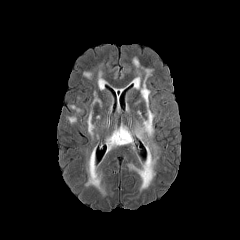
FLAIR MR.
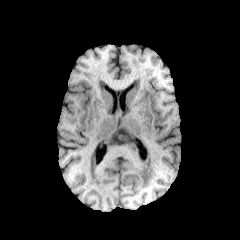
T1-weighted MRI of the same slice.
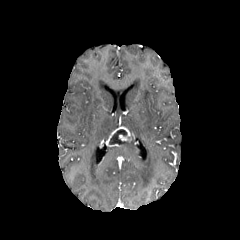
Post-contrast T1-weighted MR image.
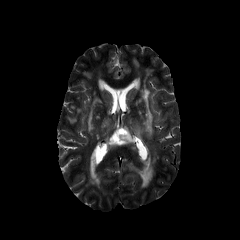
Same slice, T2-weighted MR.
<segmentation>
  <non-enhancing_tumor_core>rect(108, 129, 136, 150)</non-enhancing_tumor_core>
  <edema>rect(98, 72, 106, 90); rect(86, 111, 94, 139); rect(132, 69, 154, 141); rect(85, 145, 104, 195); rect(128, 145, 158, 192); rect(133, 58, 138, 68)</edema>
  <enhancing_tumor>rect(106, 127, 133, 146)</enhancing_tumor>
</segmentation>